Slice 117/155 | Field of view 240 mm wide, 1.00 mm slice spacing | Head
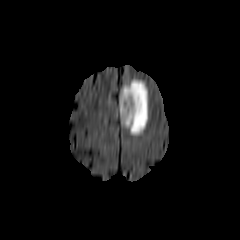
FLAIR MR.
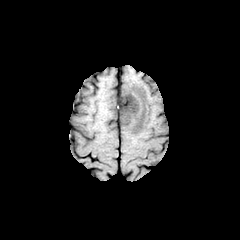
T1-weighted MRI of the same slice.
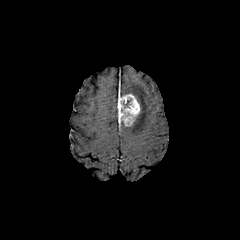
Post-contrast T1-weighted MR image.
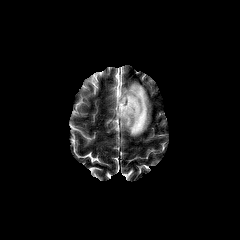
T2-weighted MRI.
The enhancing tumor appears at 118, 89, 140, 126. The edema is located at 121, 79, 149, 136.